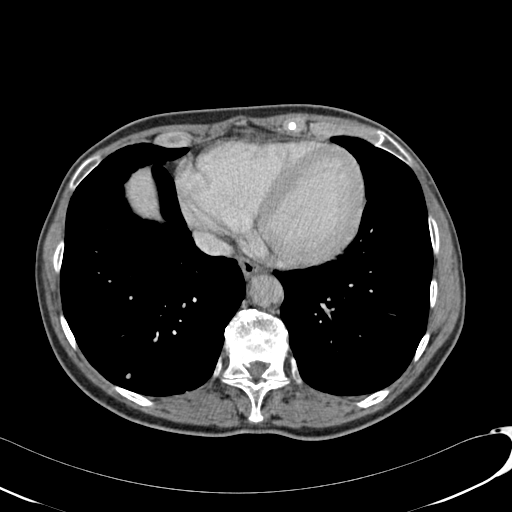
CT scan slice. 512x512 px.

Liver: 128:172:156:214.